FLAIR magnetic resonance.
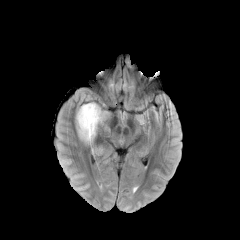
T1-weighted magnetic resonance.
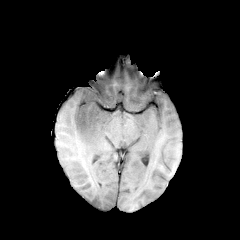
Post-contrast T1-weighted MRI.
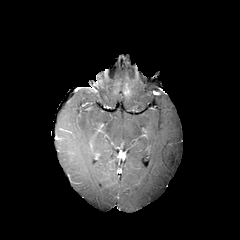
T2-weighted MRI.
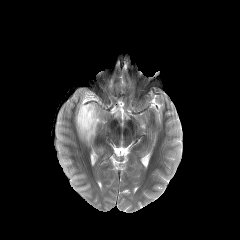
{
  "edema": [
    "75,91,107,143"
  ]
}